512x512 px | CT image
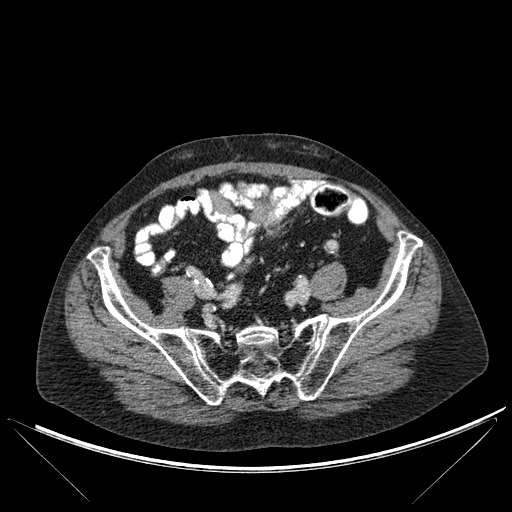 bone: box(87, 231, 422, 404)